CT scan slice
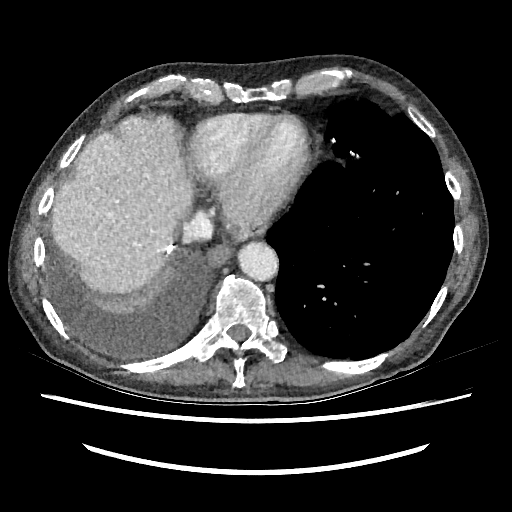 Liver — [52, 116, 192, 291].